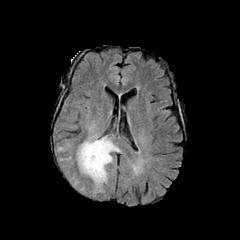
FLAIR magnetic resonance.
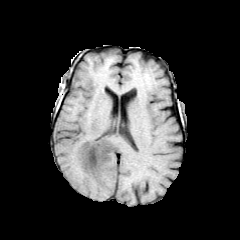
Same slice, T1-weighted MRI.
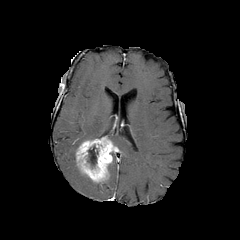
Post-contrast T1-weighted MRI.
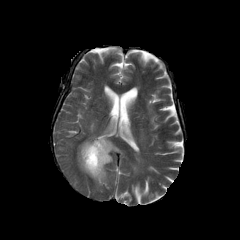
T2-weighted MR.
Image size 240x240
Non-enhancing tumor core = bbox=[87, 146, 98, 166].
Edema = bbox=[109, 134, 124, 152]; bbox=[91, 151, 116, 195]; bbox=[83, 118, 102, 141].
Enhancing tumor = bbox=[76, 137, 118, 182].